CT slice 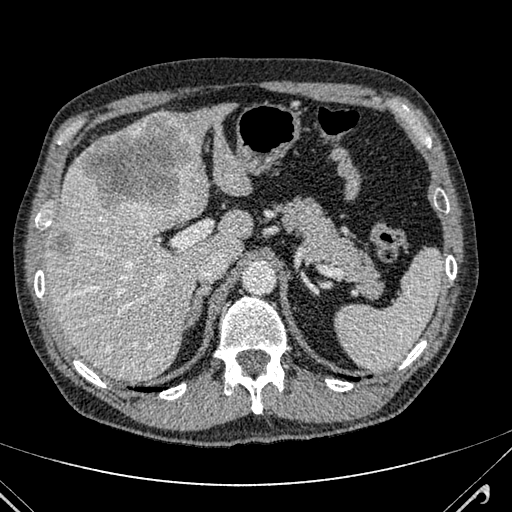

Hepatic lesion at {"x1": 81, "y1": 116, "x2": 207, "y2": 211}, {"x1": 52, "y1": 234, "x2": 73, "y2": 255}.
Liver at {"x1": 154, "y1": 103, "x2": 249, "y2": 195}, {"x1": 97, "y1": 120, "x2": 146, "y2": 142}, {"x1": 47, "y1": 155, "x2": 251, "y2": 379}.